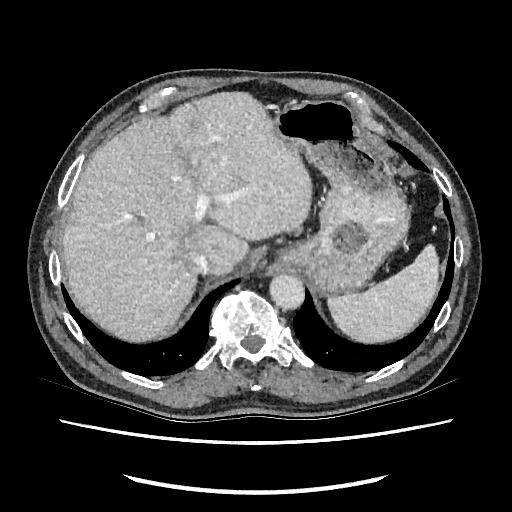 Computed tomography.

Liver: rect(62, 93, 310, 338).
Liver lesion: rect(175, 145, 189, 161); rect(190, 122, 196, 132); rect(175, 228, 200, 264).